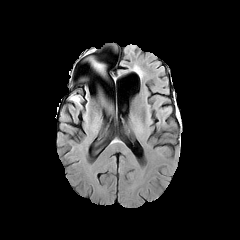
FLAIR MR.
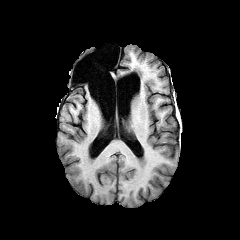
T1-weighted MRI.
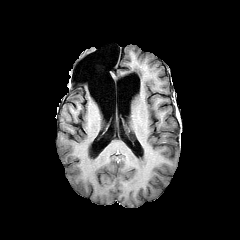
Same slice, post-contrast T1-weighted magnetic resonance.
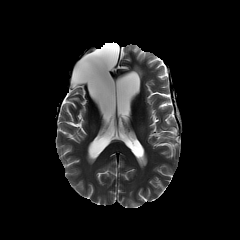
T2-weighted MR of the same slice.
240x240 px
Edema = [71,95,83,108].